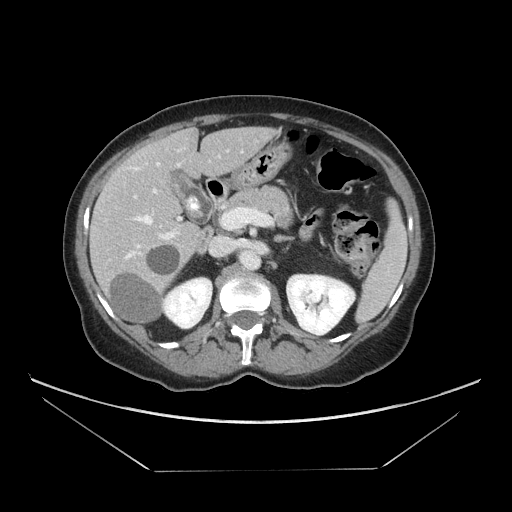

Abdomen, CT scan slice, 512x512
Pancreas at (left=226, top=185, right=293, bottom=226).